240x240 px
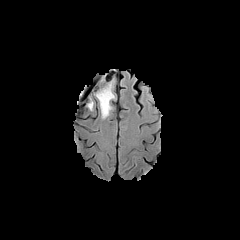
FLAIR magnetic resonance.
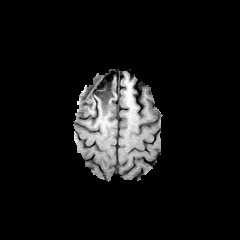
T1-weighted MR.
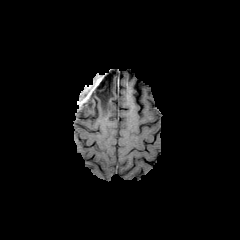
Same slice, post-contrast T1-weighted MR image.
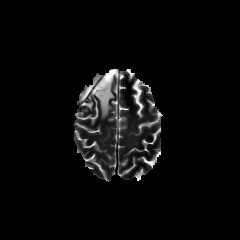
T2-weighted MRI of the same slice.
2 non-enhancing tumor core regions are bounded by bbox(87, 80, 111, 107); bbox(98, 106, 109, 117). The edema lies within bbox(88, 80, 116, 119).